Image size 240x240 | Brain
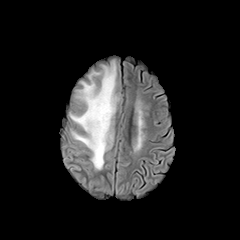
FLAIR magnetic resonance.
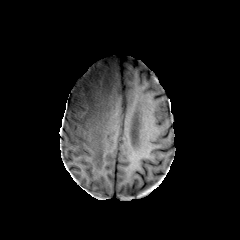
Same slice, T1-weighted MR.
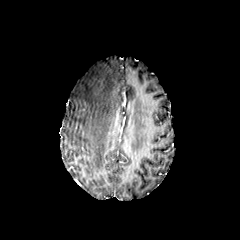
Same slice, post-contrast T1-weighted MR.
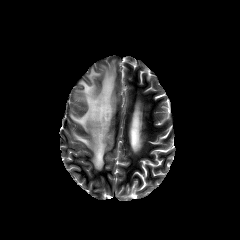
T2-weighted MR image of the same slice.
The edema is at l=71, t=61, r=116, b=169.